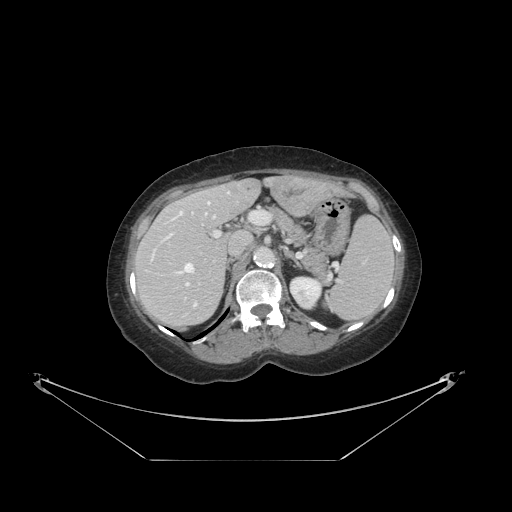

Image size 512x512 | CT
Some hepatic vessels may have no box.
Findings:
* hepatic vessel: rect(186, 283, 187, 285); rect(205, 214, 206, 215); rect(176, 263, 192, 273); rect(194, 304, 195, 306); rect(213, 215, 215, 218); rect(207, 202, 209, 203); rect(178, 212, 182, 215); rect(249, 210, 269, 223); rect(213, 231, 220, 237)